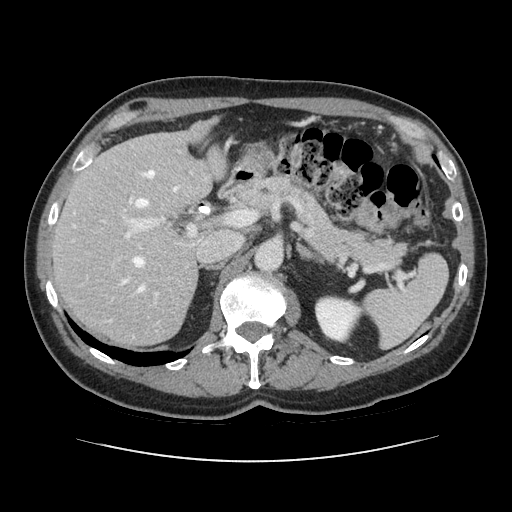 CT image | 512x512 px
pancreas:
  - (left=240, top=177, right=404, bottom=270)